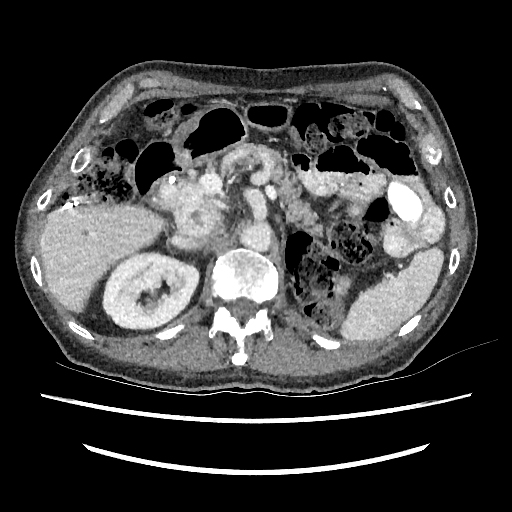 CT slice.
liver:
  - region(41, 205, 162, 310)
kidney:
  - region(103, 254, 198, 328)